240x240 px. Slice index 89.
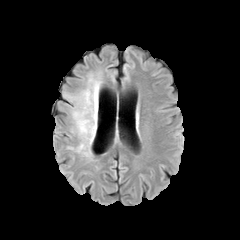
FLAIR MR.
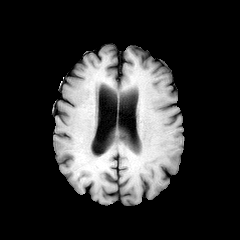
Same slice, T1-weighted MR image.
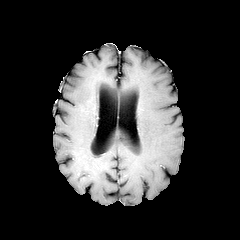
Same slice, post-contrast T1-weighted magnetic resonance.
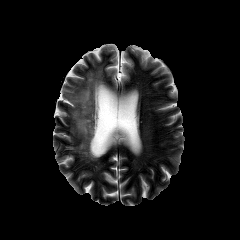
T2-weighted MR.
edema:
  - {"x1": 68, "y1": 74, "x2": 102, "y2": 158}